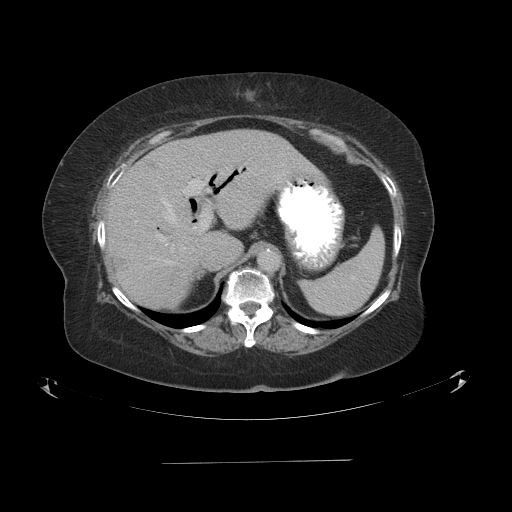
CT | Abdomen
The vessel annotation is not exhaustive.
Findings:
* hepatic vessel: {"x1": 162, "y1": 199, "x2": 174, "y2": 221}, {"x1": 193, "y1": 206, "x2": 210, "y2": 231}, {"x1": 157, "y1": 235, "x2": 165, "y2": 242}, {"x1": 183, "y1": 180, "x2": 203, "y2": 193}